Brain. 240x240. Slice 87/155.
FLAIR MR image.
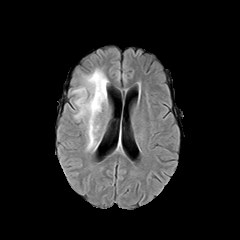
T1-weighted magnetic resonance.
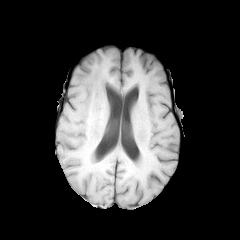
Post-contrast T1-weighted MR image.
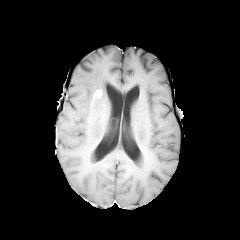
T2-weighted MR.
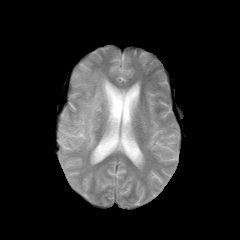
enhancing tumor: left=94, top=89, right=102, bottom=99 | edema: left=74, top=68, right=109, bottom=150